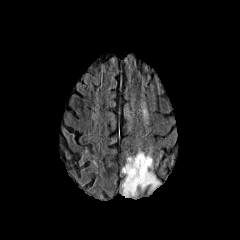
FLAIR MR.
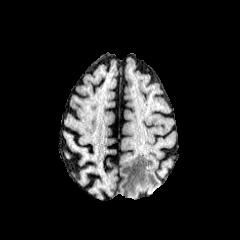
Same slice, T1-weighted MRI.
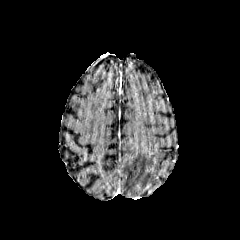
Post-contrast T1-weighted MRI.
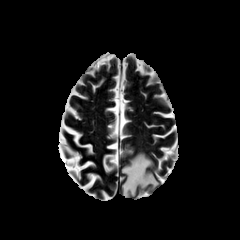
T2-weighted MR image of the same slice.
Head
The edema lies within (120, 151, 160, 199).